Image size 512x512 | Slice 430/629 | Liver | CT slice 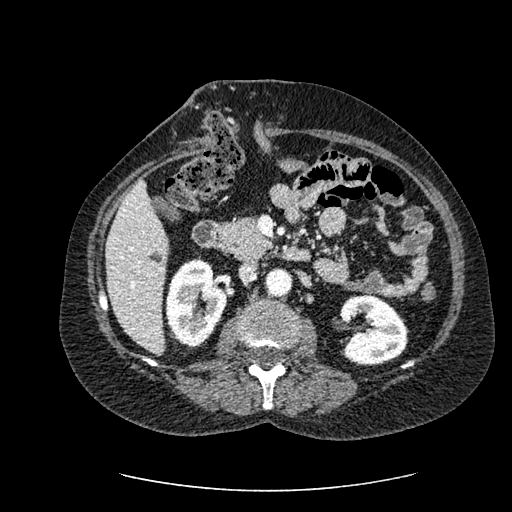
The focal liver lesion lies within box(149, 253, 163, 263). 2 kidney regions are bounded by box(166, 260, 226, 345); box(341, 295, 406, 364). The liver lies within box(106, 178, 167, 353).